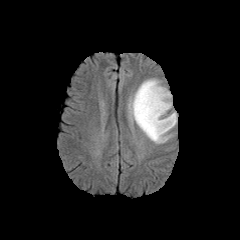
FLAIR MR image.
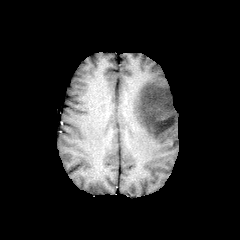
T1-weighted MR.
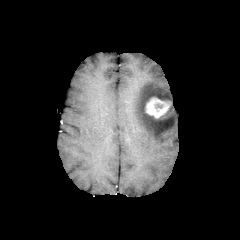
Same slice, post-contrast T1-weighted MR image.
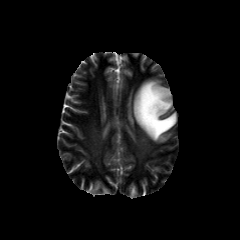
T2-weighted MR image of the same slice.
240x240, Brain
edema: x1=129, y1=78, x2=177, y2=144 | enhancing tumor: x1=145, y1=97, x2=171, y2=118